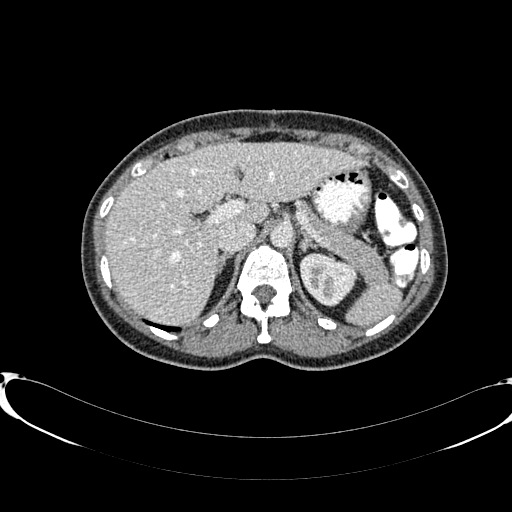
Computed tomography | Abdomen
The kidney is at left=301, top=255, right=354, bottom=304. The liver is bounded by left=104, top=143, right=369, bottom=324.